Slice index 31; CT slice
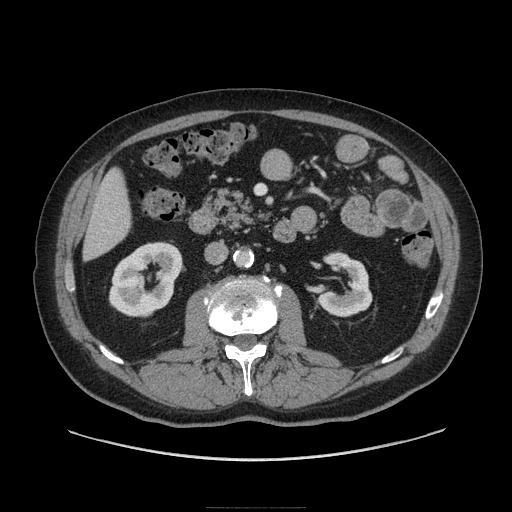

pancreas:
  - [213, 187, 258, 232]